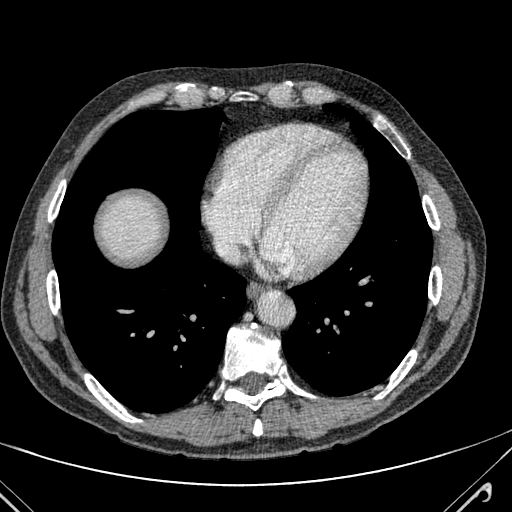
512x512 px | CT scan slice

liver: rect(105, 202, 157, 256)